512x512 | Abdomen | CT slice

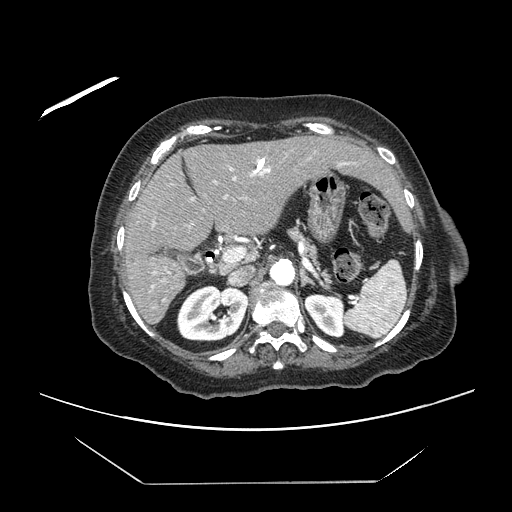

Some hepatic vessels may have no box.
2 hepatic vessel regions are located at (225, 248, 244, 262), (233, 177, 234, 179).